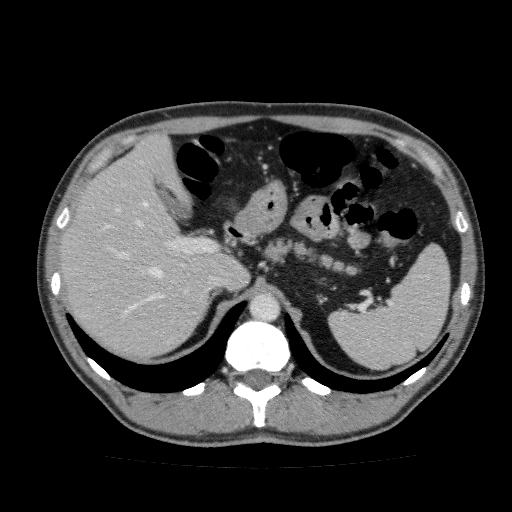

Abdomen; CT image

The liver is located at x1=58, y1=133, x2=250, y2=358.